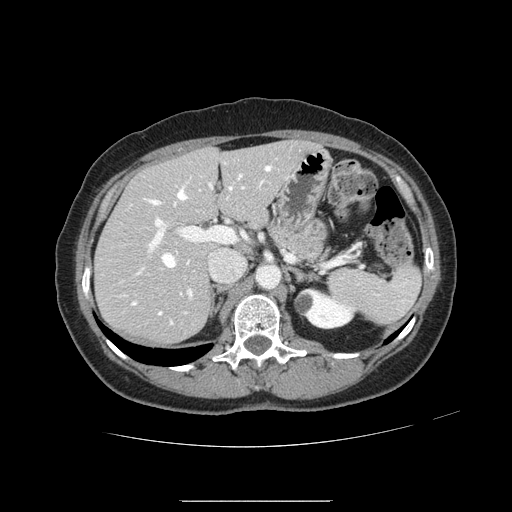 512x512 px; CT image
The pancreas lies within x1=266, y1=218, x2=331, y2=267.